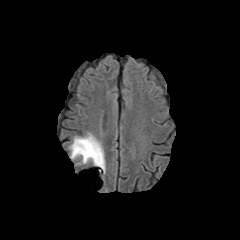
FLAIR MR image.
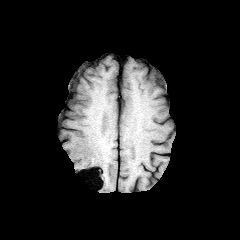
T1-weighted MR image.
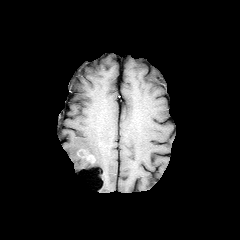
Post-contrast T1-weighted MR.
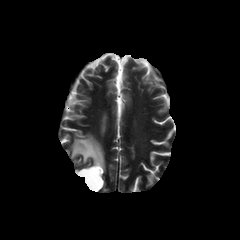
T2-weighted MR.
Image size 240x240 | Head
Edema: bounding box 69 132 106 174.
Non-enhancing tumor core: bounding box 88 152 103 175, 76 148 88 159.
Enhancing tumor: bounding box 79 149 95 162.